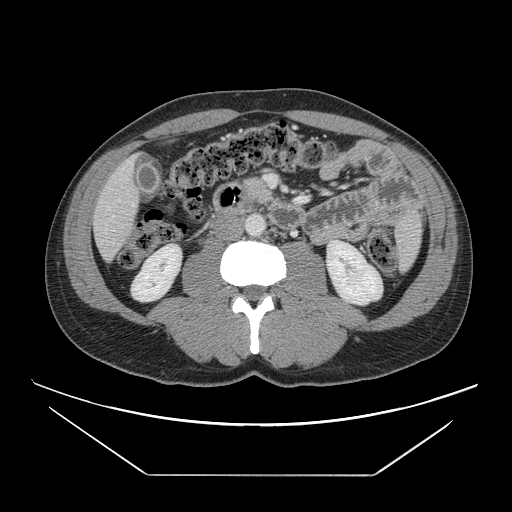
CT slice
pancreas: [246, 178, 265, 198]